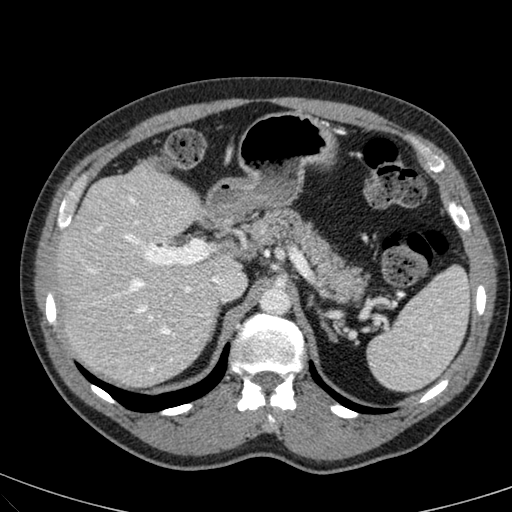
CT scan slice
<segmentation>
  <liver>(left=56, top=163, right=235, bottom=386)</liver>
</segmentation>